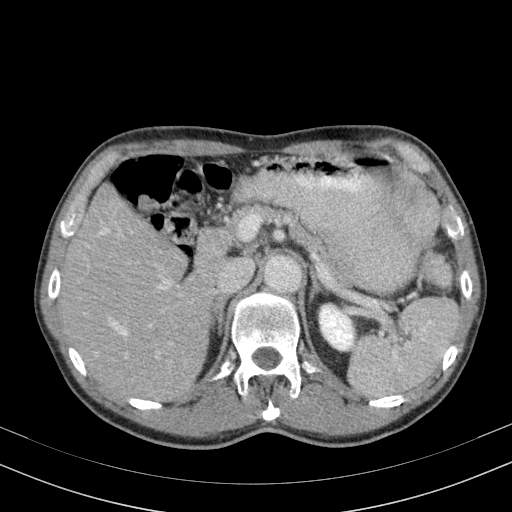

CT image | Image size 512x512
Annotated regions:
- liver: left=58, top=182, right=254, bottom=402
- kidney: left=320, top=306, right=353, bottom=349